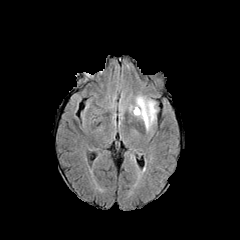
FLAIR MR.
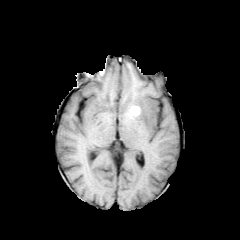
Same slice, T1-weighted MR.
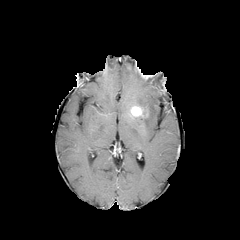
Post-contrast T1-weighted MRI.
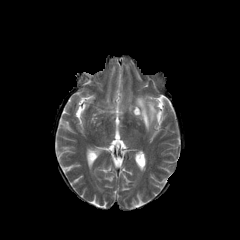
Same slice, T2-weighted magnetic resonance.
Brain
Annotated regions:
* edema: 136:95:156:129
* enhancing tumor: 131:105:147:118